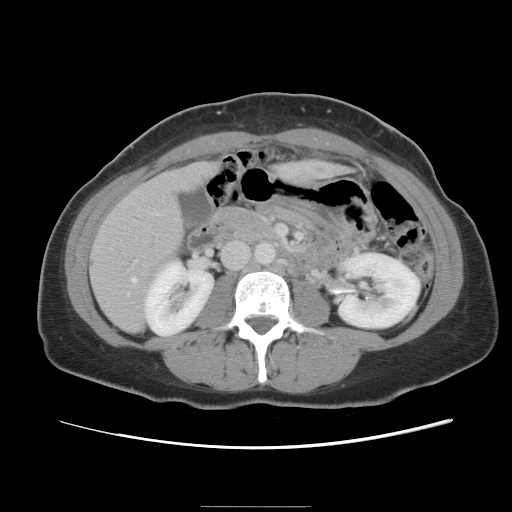 512x512 px. CT scan slice.

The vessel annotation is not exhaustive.
hepatic vessel: rect(127, 292, 128, 295); rect(131, 277, 135, 280) | liver tumor: rect(295, 164, 329, 184)